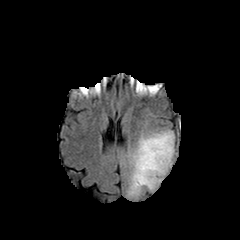
FLAIR MR image.
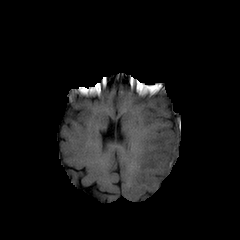
T1-weighted MR image.
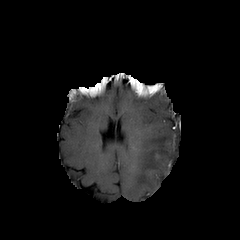
Post-contrast T1-weighted magnetic resonance.
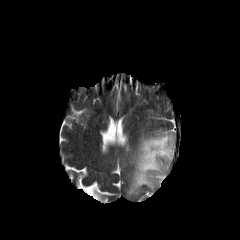
T2-weighted MR.
Brain
Segmented structures:
• edema: box(127, 128, 174, 196)